FLAIR MR.
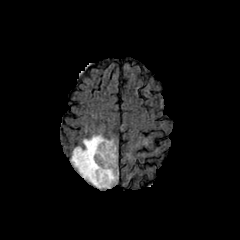
T1-weighted MRI.
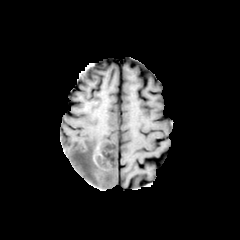
Post-contrast T1-weighted magnetic resonance.
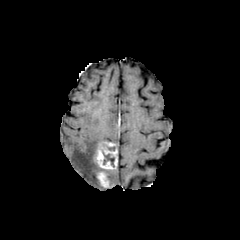
T2-weighted MRI.
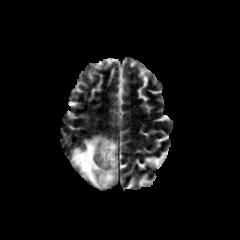
edema: 71:134:114:188 | enhancing tumor: 95:140:117:188